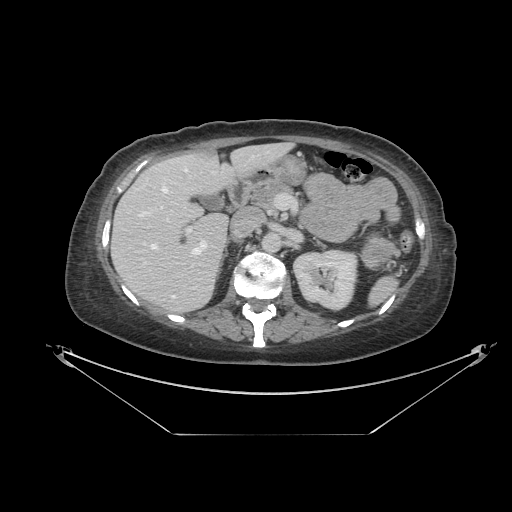
512x512 px. CT image.

Pancreas: bounding box 250,180,292,214; 362,232,391,248.
Pancreatic tumor: bounding box 360,236,397,269.